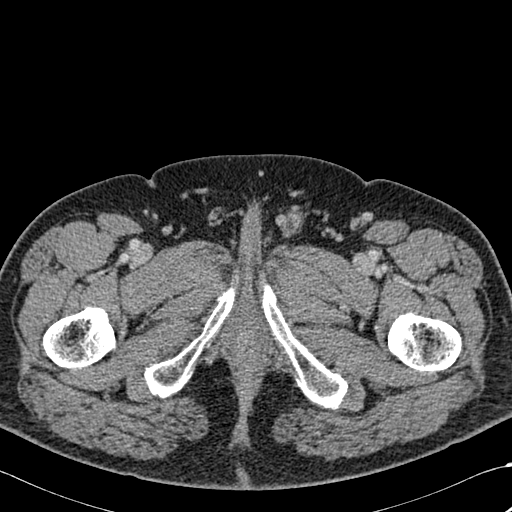 CT image. 512x512. {"bone": ["[262,285,347,408]", "[388,313,461,371]", "[43,307,115,368]", "[144,288,234,397]"]}